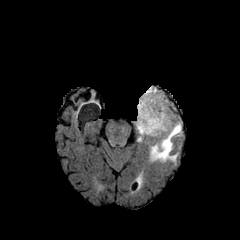
FLAIR MR image.
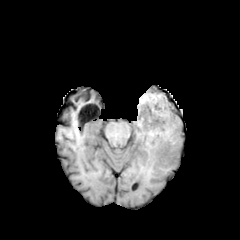
T1-weighted MR of the same slice.
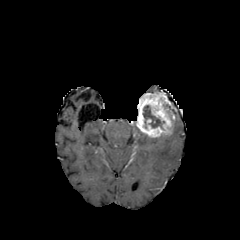
Post-contrast T1-weighted MR image of the same slice.
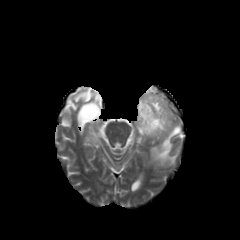
T2-weighted MRI.
Brain
3 edema regions are located at x1=136 y1=127 x2=145 y2=143, x1=136 y1=173 x2=143 y2=188, x1=149 y1=121 x2=182 y2=165. The non-enhancing tumor core is located at x1=143 y1=105 x2=163 y2=129. The enhancing tumor is bounded by x1=136 y1=89 x2=176 y2=136.